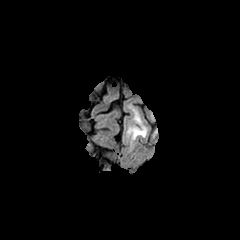
FLAIR MRI.
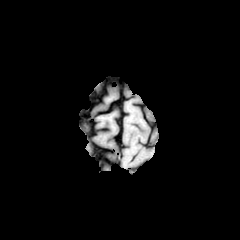
T1-weighted MR image.
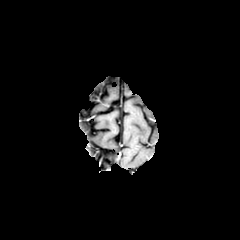
Same slice, post-contrast T1-weighted MRI.
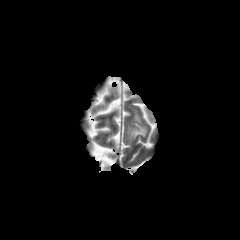
Same slice, T2-weighted magnetic resonance.
Head | 240x240 px
edema: (127, 110, 149, 142)